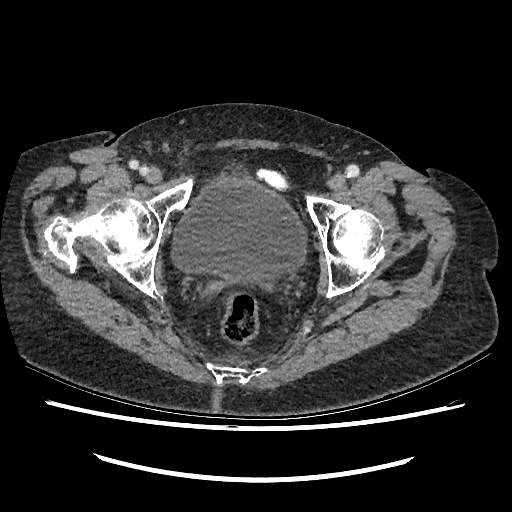

CT slice

Annotated regions:
• urinary bladder: (x1=171, y1=175, x2=307, y2=288)